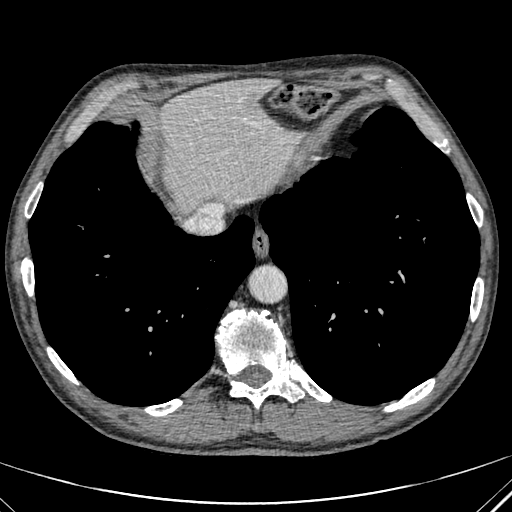 CT slice; 512x512 px
Segmented structures:
* liver: x1=161, y1=78, x2=298, y2=212